Image width 240 mm; 240x240 px
FLAIR MR image.
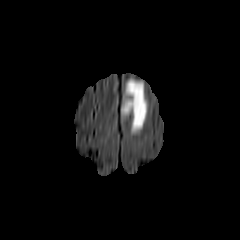
T1-weighted magnetic resonance.
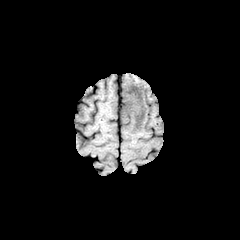
Post-contrast T1-weighted magnetic resonance.
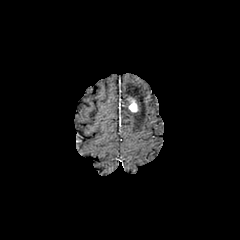
T2-weighted MRI.
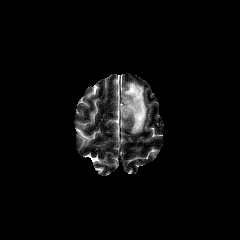
Enhancing tumor at bbox=[128, 99, 137, 112].
Edema at bbox=[121, 79, 147, 133].